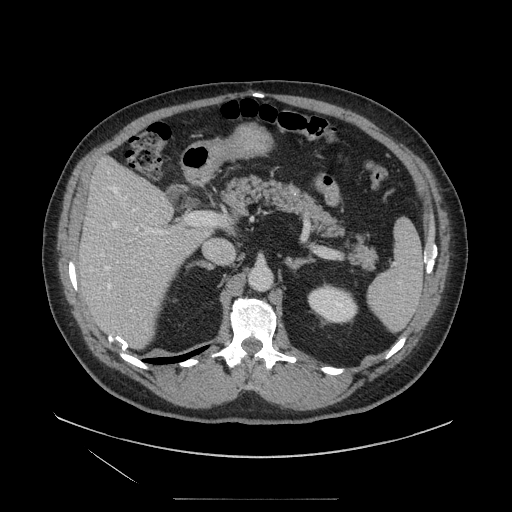
CT.
pancreas: 217:175:379:270